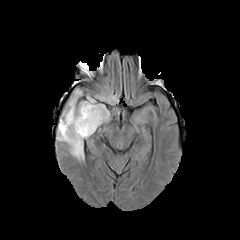
FLAIR magnetic resonance.
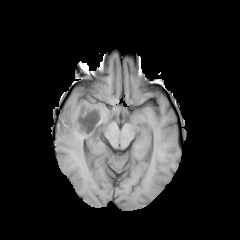
Same slice, T1-weighted magnetic resonance.
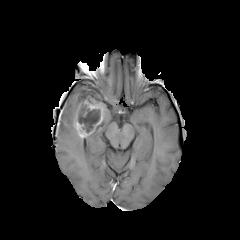
Same slice, post-contrast T1-weighted MR.
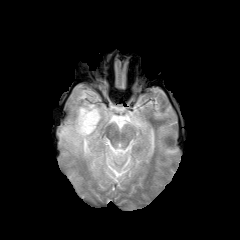
T2-weighted MR.
Brain, Image size 240x240
Enhancing tumor — x1=74 y1=120 x2=88 y2=137, x1=86 y1=100 x2=103 y2=112.
Edema — x1=134 y1=116 x2=142 y2=124, x1=57 y1=90 x2=112 y2=159.
Non-enhancing tumor core — x1=76 y1=100 x2=103 y2=139.